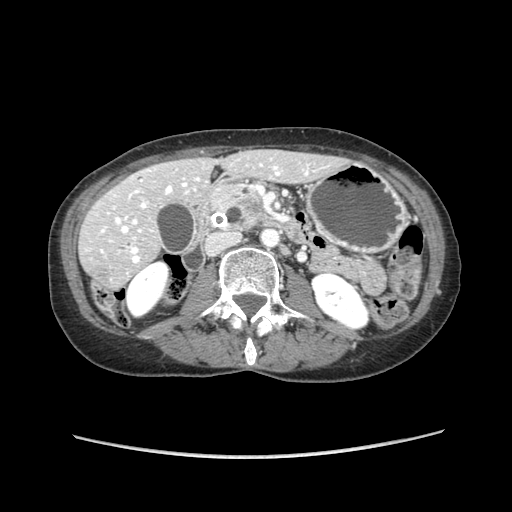
Abdomen. CT image.
Findings:
• pancreatic tumor: [x1=241, y1=195, x2=263, y2=223]
• pancreas: [x1=209, y1=186, x2=267, y2=230]